CT slice. Slice 128 of 455. 512x512.
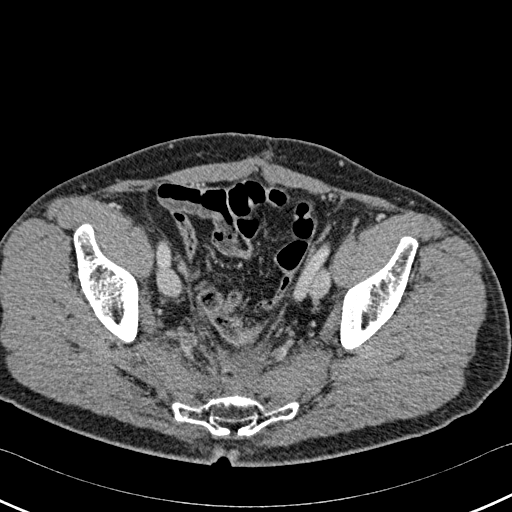 bone:
  - box=[74, 224, 137, 341]
  - box=[340, 237, 417, 349]
  - box=[172, 395, 298, 439]